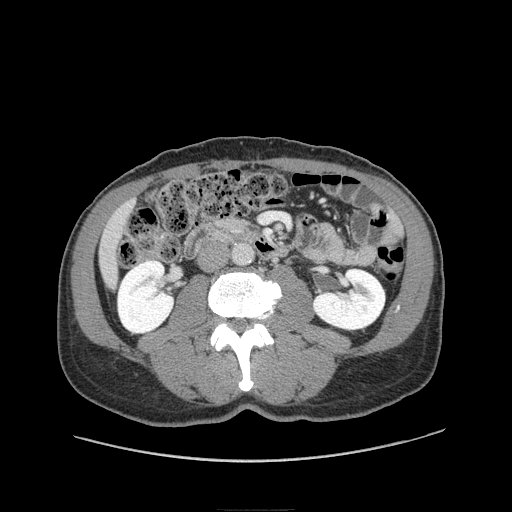

CT image
The pancreas is located at [220,219,246,233].